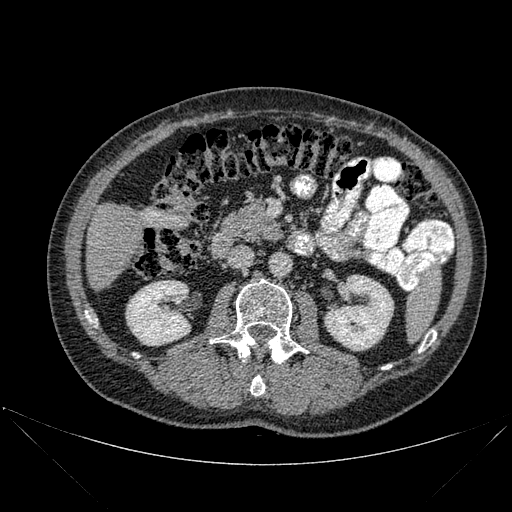
CT image | Liver
2 kidney regions are bounded by x1=325 y1=275 x2=393 y2=350, x1=126 y1=280 x2=189 y2=345. The liver is bounded by x1=86 y1=203 x2=143 y2=288. 4 bone regions are bounded by x1=250 y1=375 x2=264 y2=395, x1=85 y1=311 x2=95 y2=325, x1=419 y1=331 x2=436 y2=352, x1=210 y1=279 x2=308 y2=363.